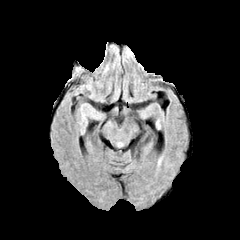
FLAIR MRI.
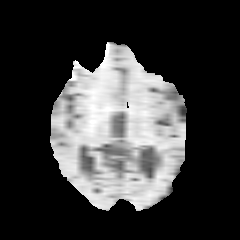
T1-weighted MRI.
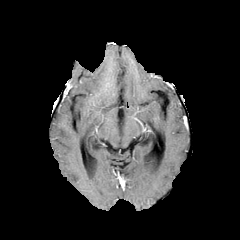
Post-contrast T1-weighted MRI.
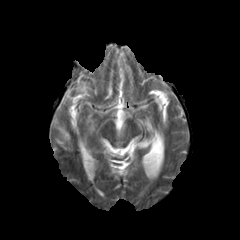
T2-weighted MRI of the same slice.
Brain.
Edema: bounding box (left=79, top=80, right=93, bottom=92).